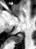 MRI slice

posterior_hippocampus:
  - 11, 34, 22, 43